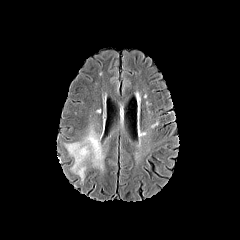
FLAIR magnetic resonance.
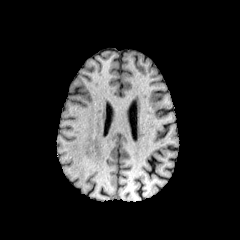
T1-weighted MR.
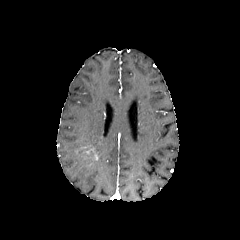
Same slice, post-contrast T1-weighted MR.
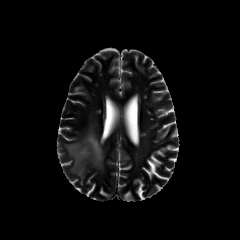
T2-weighted magnetic resonance.
Brain
Edema at 64 127 104 182.